Abdomen. Slice 206/401. CT scan slice. 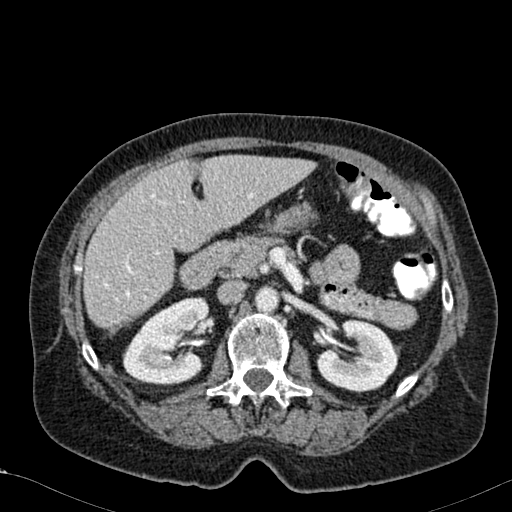 The liver is bounded by x1=84 y1=157 x2=315 y2=327. 2 kidney regions are located at x1=317 y1=320 x2=396 y2=391, x1=124 y1=298 x2=213 y2=383.